Slice index 38 | Computed tomography 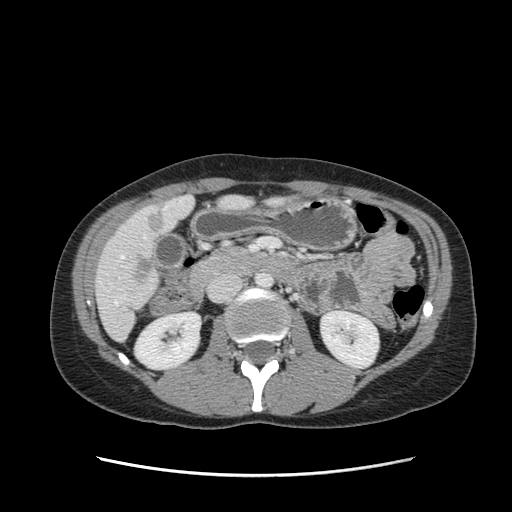
Findings:
- pancreas: bbox(214, 247, 254, 269)